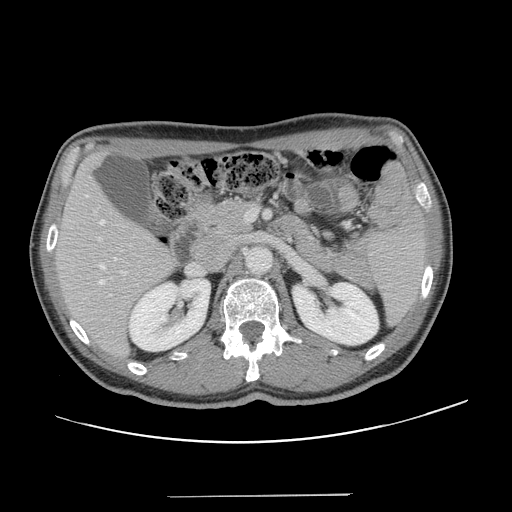

CT image. 512x512 px. Abdomen.
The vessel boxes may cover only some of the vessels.
hepatic_vessel:
  - bbox=[100, 220, 104, 224]
  - bbox=[114, 257, 116, 260]
  - bbox=[120, 271, 125, 274]
  - bbox=[99, 280, 103, 284]
  - bbox=[99, 264, 104, 268]
  - bbox=[85, 195, 87, 197]
  - bbox=[98, 237, 101, 240]